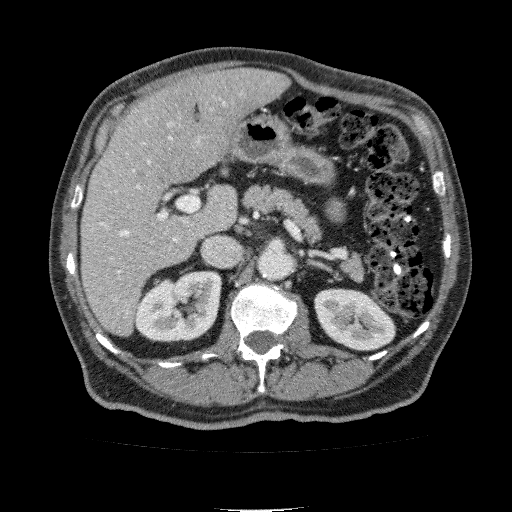

Computed tomography. 512x512.
Kidney: bounding box l=315, t=289, r=394, b=349; l=136, t=272, r=220, b=340.
Liver: bounding box l=83, t=68, r=289, b=337.